Brain.
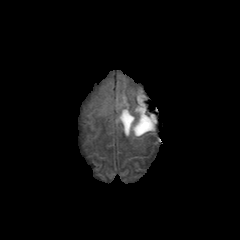
FLAIR MR image.
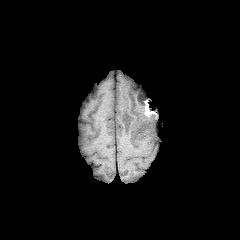
T1-weighted MR image.
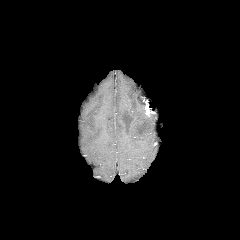
Post-contrast T1-weighted magnetic resonance.
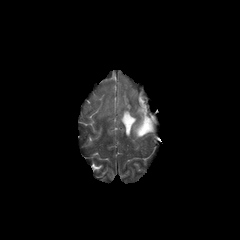
T2-weighted magnetic resonance.
2 non-enhancing tumor core regions are bounded by (left=138, top=122, right=149, bottom=133), (left=142, top=106, right=150, bottom=120). The edema is at (left=116, top=92, right=156, bottom=138).